FLAIR magnetic resonance.
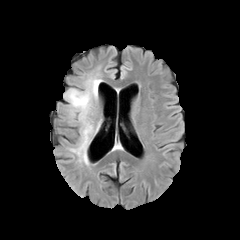
T1-weighted MRI.
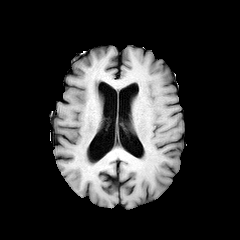
Post-contrast T1-weighted MRI.
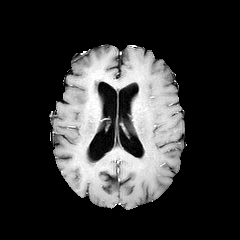
T2-weighted MR image.
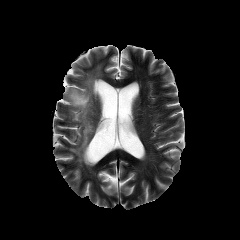
Head
The edema is bounded by {"x1": 65, "y1": 72, "x2": 103, "y2": 166}.